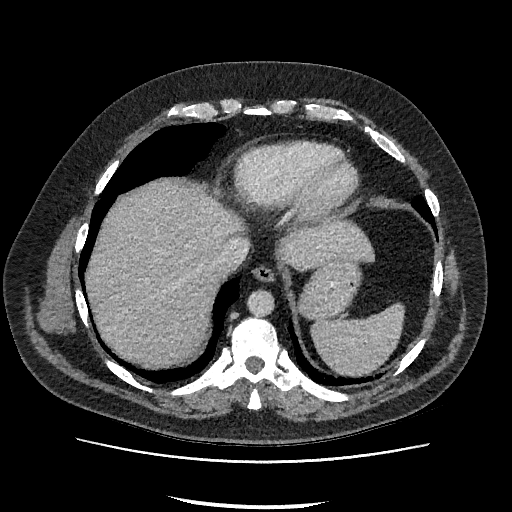
Computed tomography. Liver. Segmented structures:
* liver: rect(281, 223, 373, 270); rect(87, 183, 241, 364)